CT slice
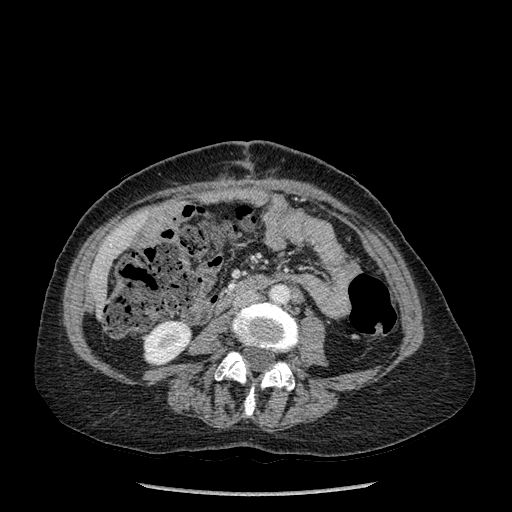

Annotated regions:
- kidney: (145,321,190,364)
- liver: (89,219,139,308)
- bone: (215,352,248,383), (260,362,294,390), (232,302,298,352), (244,384,255,415)